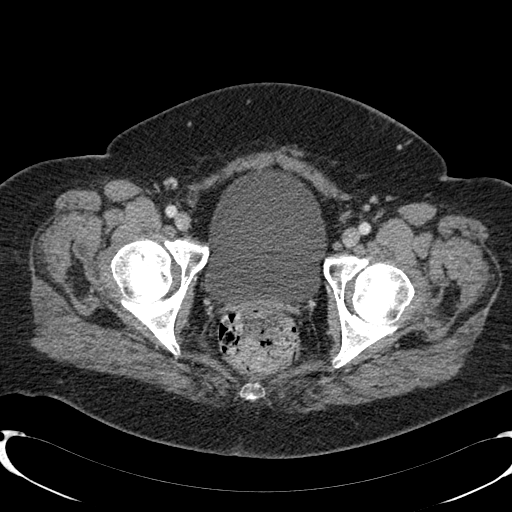
CT image.
Annotated regions:
- urinary bladder: [204,166,325,304]